Slice index 80, Brain
FLAIR MRI.
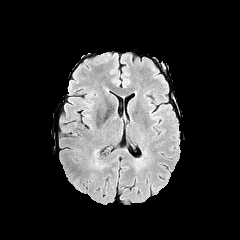
T1-weighted MR image.
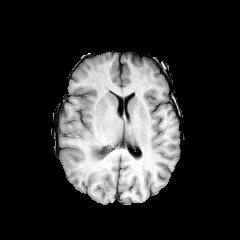
Post-contrast T1-weighted MRI.
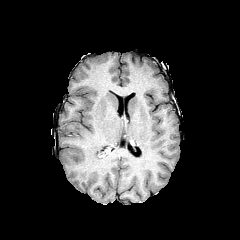
T2-weighted magnetic resonance.
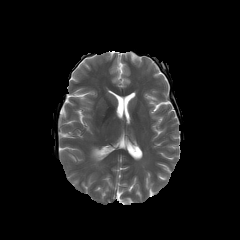
• edema: region(91, 148, 99, 166)